CT, Image size 512x512
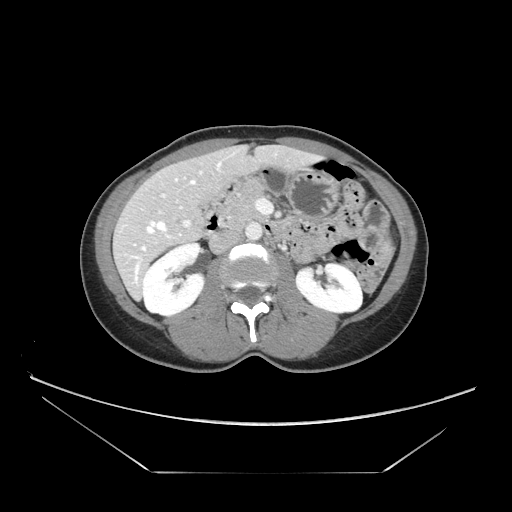
pancreas:
  - (x1=218, y1=179, x2=265, y2=229)